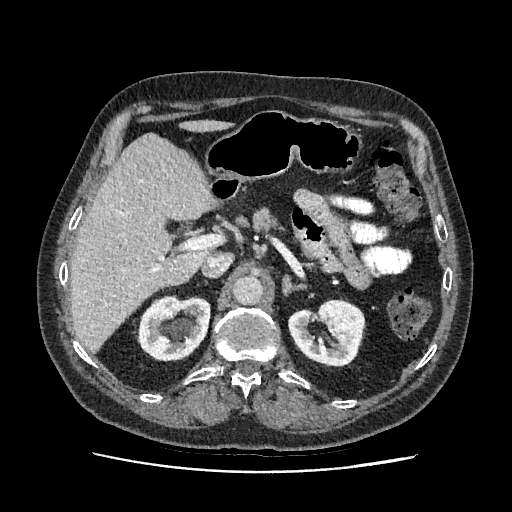

Abdomen. Computed tomography.

Kidney = bbox(289, 301, 363, 365); bbox(139, 297, 209, 360).
Liver = bbox(179, 120, 232, 131); bbox(71, 133, 217, 351).